Slice 63 of 155; Brain
FLAIR magnetic resonance.
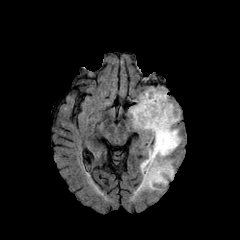
T1-weighted magnetic resonance.
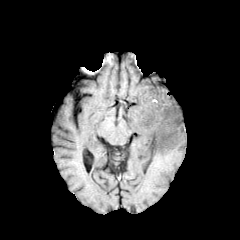
Post-contrast T1-weighted MR.
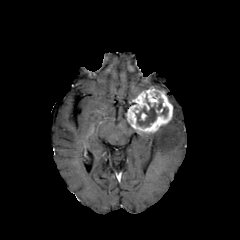
T2-weighted MR image.
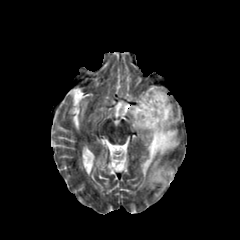
<segmentation>
  <non-enhancing_tumor_core>[136, 106, 156, 125]</non-enhancing_tumor_core>
  <enhancing_tumor>[139, 112, 147, 121], [127, 87, 173, 134]</enhancing_tumor>
  <edema>[140, 106, 180, 187]</edema>
</segmentation>